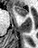
MR.
The anterior hippocampus is located at [13, 5, 28, 16].